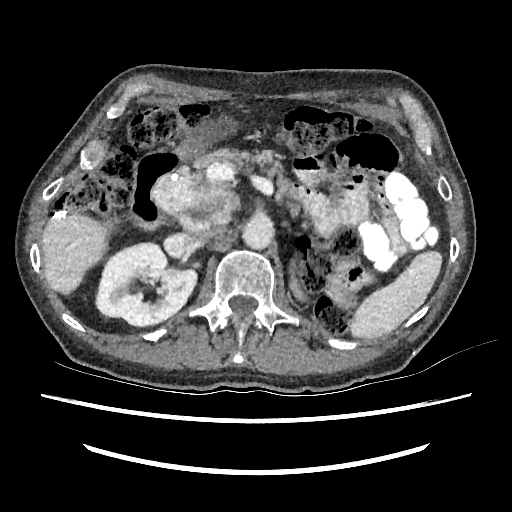

CT
- liver: region(43, 214, 108, 293)
- kidney: region(97, 243, 196, 325)